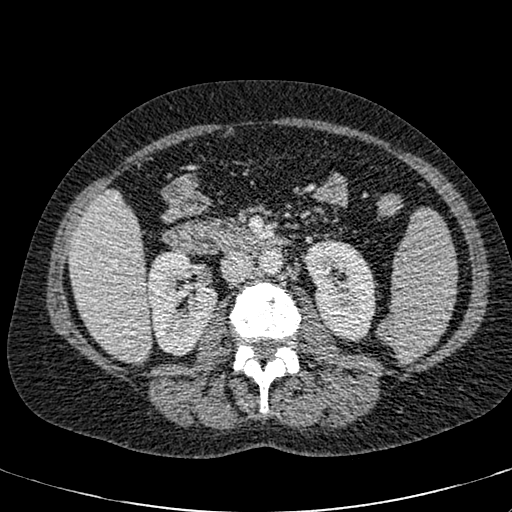
Liver; CT image
Annotated regions:
- kidney: (147,248,216,355), (305,241,374,340)
- liver: (69,192,149,360)